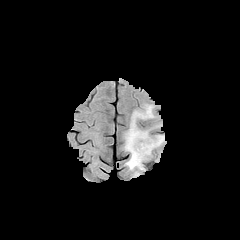
FLAIR magnetic resonance.
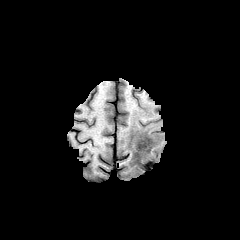
Same slice, T1-weighted MR image.
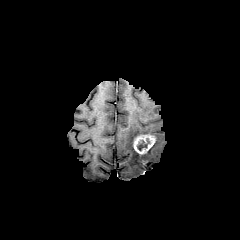
Post-contrast T1-weighted magnetic resonance of the same slice.
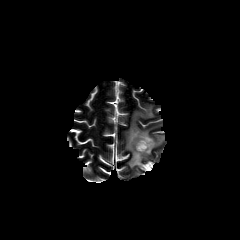
T2-weighted MRI.
enhancing tumor: (133, 134, 155, 154) | non-enhancing tumor core: (137, 139, 148, 150) | edema: (124, 106, 163, 170)